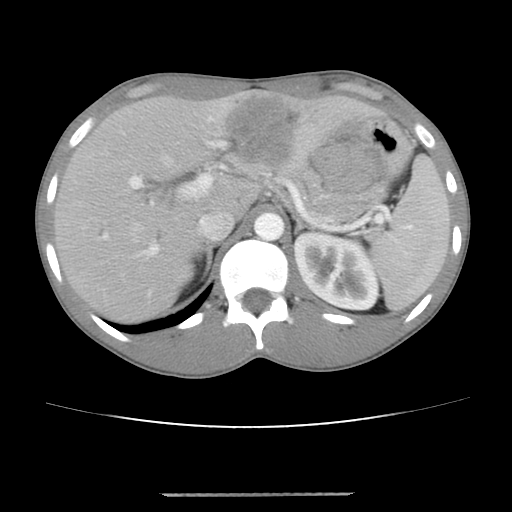 Liver; CT scan slice

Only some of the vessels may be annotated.
<segmentation>
  <liver_tumor>219, 92, 298, 166</liver_tumor>
  <hepatic_vessel>212, 142, 222, 146; 130, 176, 142, 188; 145, 245, 158, 254; 180, 173, 213, 196; 219, 165, 224, 168</hepatic_vessel>
</segmentation>